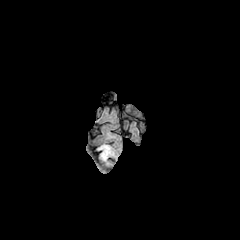
FLAIR magnetic resonance.
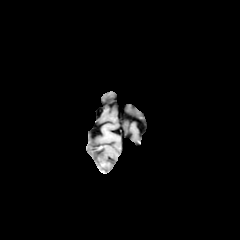
Same slice, T1-weighted MR image.
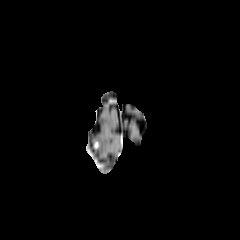
Same slice, post-contrast T1-weighted MR image.
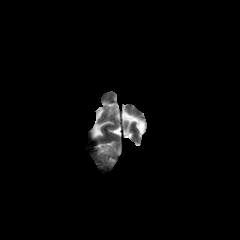
T2-weighted magnetic resonance of the same slice.
{
  "edema": [
    "(left=99, top=144, right=118, bottom=165)"
  ]
}